CT scan slice

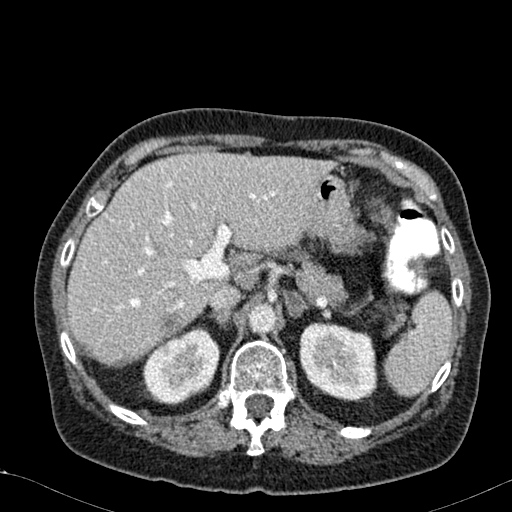
{
  "liver": [
    "rect(68, 152, 334, 362)"
  ],
  "kidney": [
    "rect(300, 323, 376, 399)",
    "rect(144, 329, 218, 403)"
  ],
  "hepatic_lesion": [
    "rect(161, 314, 179, 334)"
  ]
}